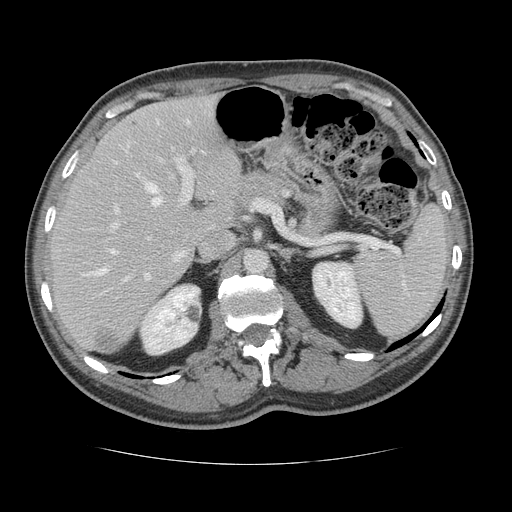 CT slice
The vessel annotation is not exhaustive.
The principal 15 hepatic vessel regions (of 21) appear at left=158, top=157, right=162, bottom=161; left=144, top=273, right=149, bottom=278; left=114, top=204, right=118, bottom=212; left=145, top=183, right=161, bottom=204; left=135, top=172, right=139, bottom=175; left=187, top=120, right=189, bottom=124; left=123, top=142, right=129, bottom=150; left=124, top=276, right=129, bottom=280; left=108, top=249, right=116, bottom=252; left=147, top=236, right=150, bottom=239; left=81, top=268, right=106, bottom=274; left=172, top=251, right=185, bottom=260; left=176, top=157, right=192, bottom=199; left=112, top=160, right=116, bottom=162; left=110, top=222, right=118, bottom=230. The liver tumor lies within left=95, top=330, right=121, bottom=351.